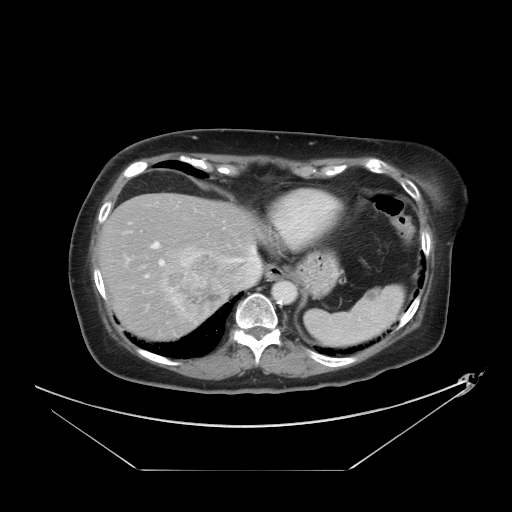 Abdomen, Computed tomography, 512x512
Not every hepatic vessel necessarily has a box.
4 hepatic vessel regions appear at region(151, 242, 159, 248); region(145, 275, 148, 276); region(159, 260, 163, 265); region(222, 246, 259, 284). The liver tumor lies within region(161, 248, 227, 318).